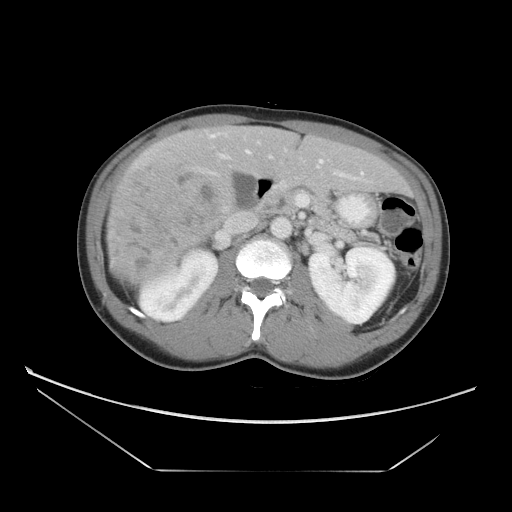
Computed tomography
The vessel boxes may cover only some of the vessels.
The liver tumor appears at <box>110,149,230,280</box>. 2 hepatic vessel regions are located at <box>217,154,230,158</box>, <box>245,149,250,154</box>.